Slice 627/689. Image size 512x512. Chest. CT slice.

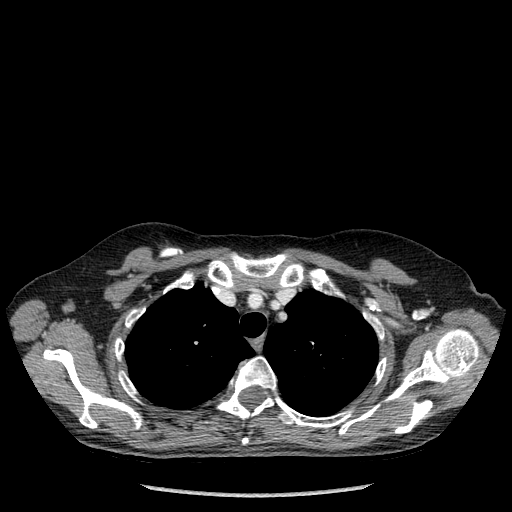

Lung — 125 283 266 409, 264 289 378 416.
Bone — 43 349 141 429, 309 269 338 295, 163 271 193 293, 118 370 139 401, 217 329 479 435, 364 314 384 339, 376 357 386 384, 114 338 124 360, 208 253 303 294, 125 307 145 327.